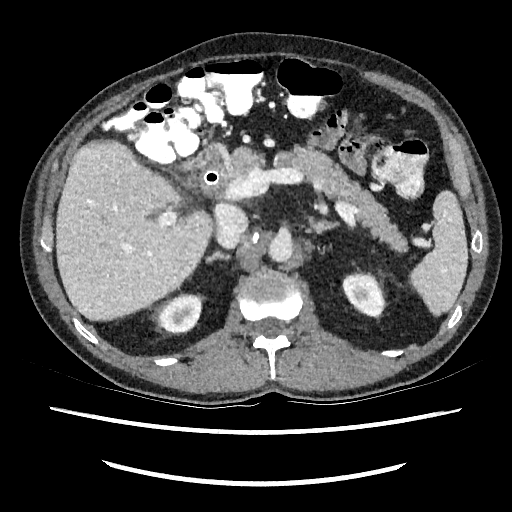 512x512, Computed tomography, Liver

Segmented structures:
- liver: x1=56, y1=141, x2=212, y2=319
- kidney: x1=343, y1=275, x2=383, y2=314; x1=160, y1=296, x2=200, y2=331